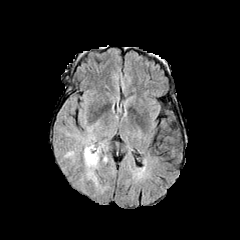
FLAIR magnetic resonance.
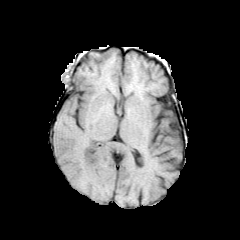
T1-weighted magnetic resonance of the same slice.
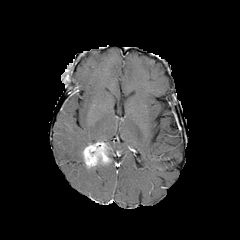
Same slice, post-contrast T1-weighted MR image.
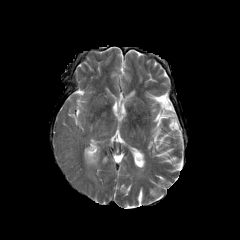
T2-weighted MR image of the same slice.
3 edema regions are located at box=[72, 121, 99, 156]; box=[99, 139, 109, 156]; box=[84, 159, 101, 189]. The enhancing tumor is at box=[83, 143, 110, 167].